Abdomen. CT image.
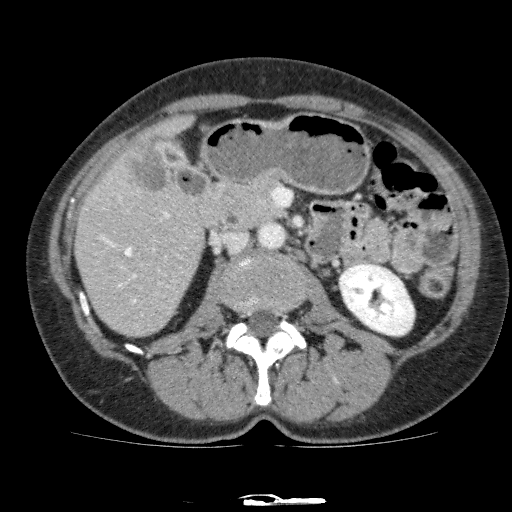 The focal liver lesion is located at rect(122, 135, 177, 191). The liver is located at rect(75, 114, 203, 336). The kidney appears at rect(340, 264, 413, 335).